Liver | Slice 302 of 654 | CT image
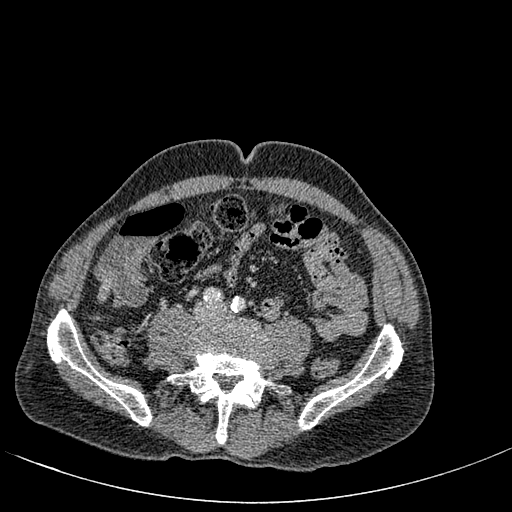 Liver — l=99, t=281, r=109, b=300.